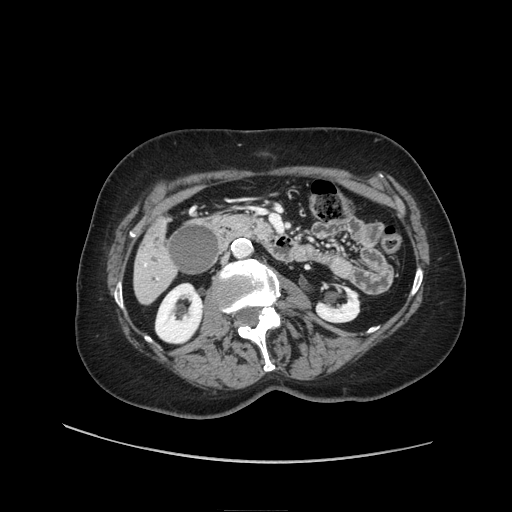 CT scan slice
The pancreatic tumor is located at {"x1": 259, "y1": 226, "x2": 274, "y2": 241}. 2 pancreas regions appear at {"x1": 256, "y1": 223, "x2": 271, "y2": 232}, {"x1": 230, "y1": 216, "x2": 254, "y2": 228}.